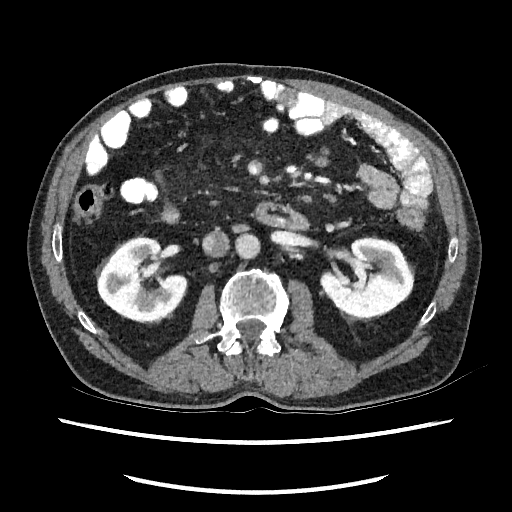

CT slice | Image size 512x512
Kidney at 97:237:186:322, 320:238:413:319.